Abdomen; 512x512 px; Field of view 398 mm wide, 2.50 mm slice spacing; CT slice 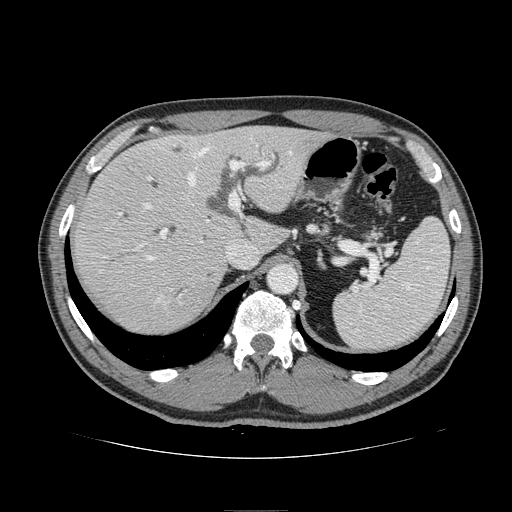
Pancreas — 364, 231, 380, 241; 321, 223, 328, 230.